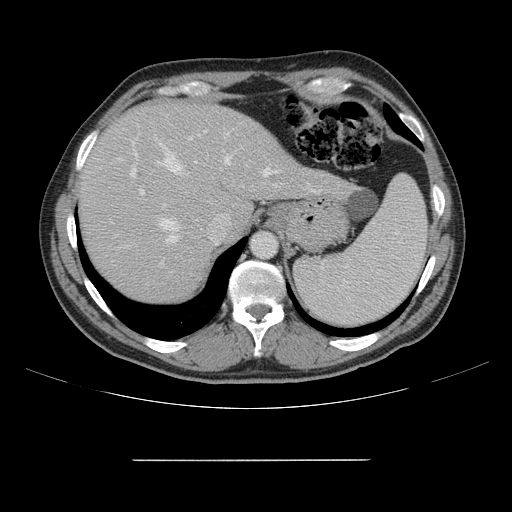
CT slice
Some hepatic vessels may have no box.
{"partial": true, "hepatic_vessel": {"n_total": 22, "boxes": ["[x1=188, y1=137, x2=191, y2=139]", "[x1=273, y1=183, x2=277, y2=187]", "[x1=156, y1=150, x2=182, y2=173]", "[x1=310, y1=189, x2=321, y2=193]", "[x1=130, y1=166, x2=135, y2=176]", "[x1=134, y1=151, x2=137, y2=157]", "[x1=167, y1=235, x2=177, y2=241]", "[x1=158, y1=142, x2=162, y2=145]", "[x1=225, y1=132, x2=229, y2=136]", "[x1=225, y1=157, x2=230, y2=164]", "[x1=264, y1=168, x2=271, y2=175]", "[x1=117, y1=157, x2=121, y2=160]", "[x1=158, y1=261, x2=163, y2=265]", "[x1=140, y1=190, x2=143, y2=194]", "[x1=161, y1=219, x2=179, y2=230]"]}}